Head
FLAIR MR.
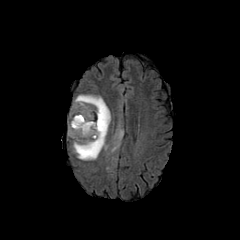
T1-weighted MR.
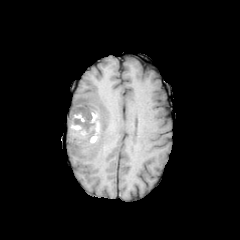
Post-contrast T1-weighted MRI.
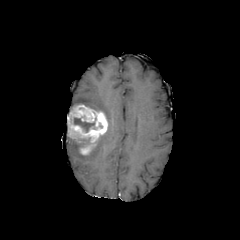
T2-weighted MRI.
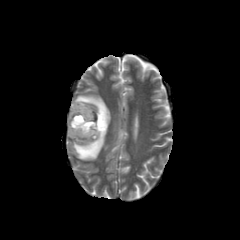
enhancing_tumor:
  - (67, 103, 108, 154)
non-enhancing_tumor_core:
  - (73, 111, 96, 131)
edema:
  - (72, 125, 108, 160)
  - (74, 94, 111, 124)